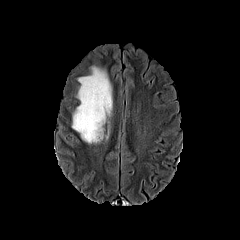
FLAIR magnetic resonance.
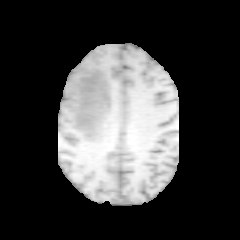
T1-weighted MRI.
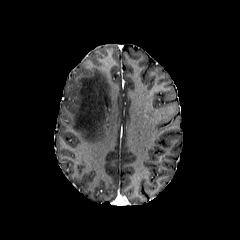
Post-contrast T1-weighted MRI.
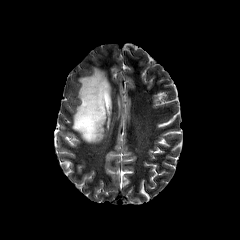
Same slice, T2-weighted magnetic resonance.
The edema is bounded by <bbox>72, 66, 112, 144</bbox>.